FLAIR MRI.
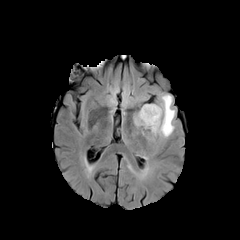
T1-weighted MRI.
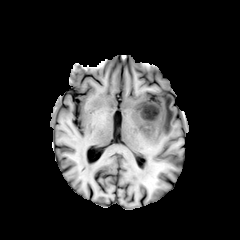
Post-contrast T1-weighted MR image.
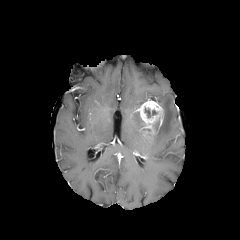
T2-weighted magnetic resonance.
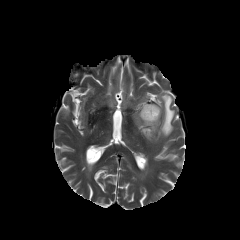
edema: (154,94,175,136), (135,112,144,126) | enhancing tumor: (138,102,162,131)